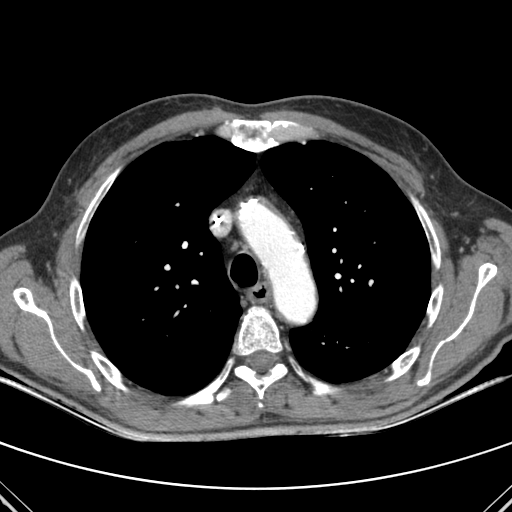
CT image, Chest, 512x512

<segmentation>
  <lung>left=260, top=141, right=430, bottom=382; left=81, top=136, right=255, bottom=395</lung>
  <bone>left=216, top=389, right=230, bottom=400; left=296, top=370, right=337, bottom=394; left=387, top=346, right=419, bottom=380; left=236, top=307, right=281, bottom=355; left=412, top=198, right=440, bottom=268; left=13, top=287, right=100, bottom=391; left=177, top=359, right=232, bottom=406; left=427, top=285, right=443, bottom=326; left=417, top=371, right=430, bottom=385; left=77, top=169, right=118, bottom=237; left=70, top=278, right=84, bottom=328; left=235, top=363, right=287, bottom=398; left=91, top=351, right=127, bottom=390; left=430, top=263, right=496, bottom=364; left=226, top=119, right=295, bottom=151</bone>
</segmentation>